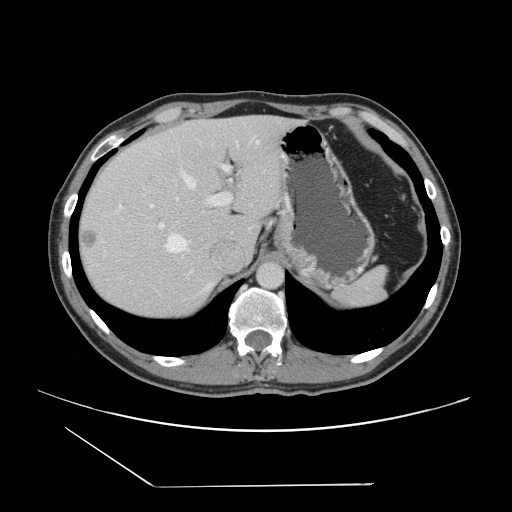 CT scan slice; Image size 512x512

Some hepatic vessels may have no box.
Annotated regions:
• liver tumor: l=82, t=228, r=96, b=249
• hepatic vessel: l=190, t=269, r=193, b=272; l=173, t=234, r=176, b=234; l=225, t=165, r=229, b=169; l=206, t=199, r=212, b=204; l=181, t=250, r=187, b=251; l=250, t=136, r=258, b=143; l=229, t=178, r=231, b=181; l=236, t=142, r=237, b=145; l=221, t=192, r=231, b=197; l=167, t=241, r=177, b=245; l=186, t=242, r=186, b=246; l=181, t=169, r=195, b=188; l=117, t=206, r=119, b=210; l=213, t=205, r=216, b=205